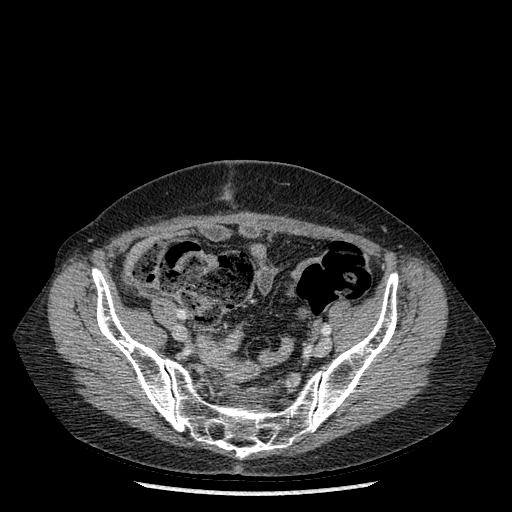
Computed tomography

Bone — bbox(92, 268, 398, 458).